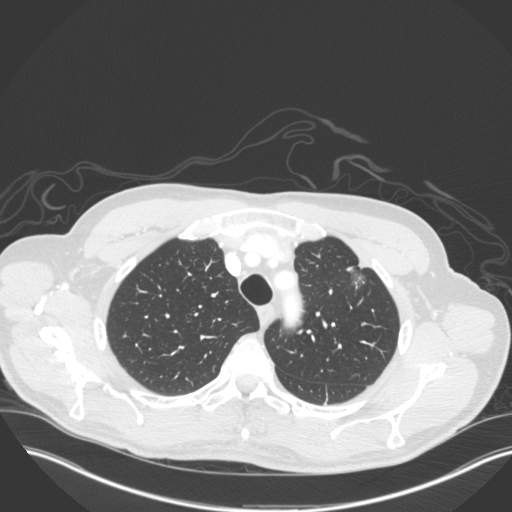 CT. Thorax. Lung tumor = bbox(346, 265, 365, 296).